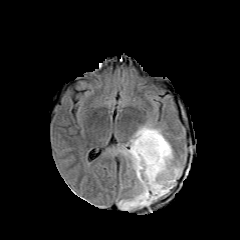
FLAIR MR.
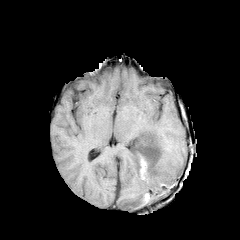
T1-weighted magnetic resonance.
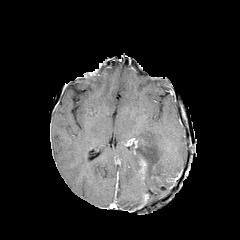
Post-contrast T1-weighted MR image.
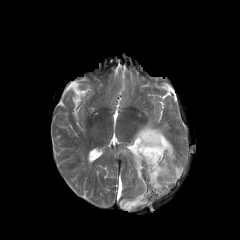
T2-weighted MRI.
Enhancing tumor: x1=128, y1=139, x2=137, y2=147.
Edema: x1=118, y1=121, x2=181, y2=210.